Head.
FLAIR magnetic resonance.
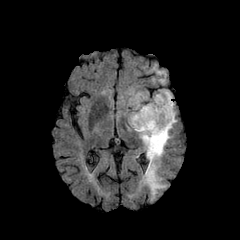
T1-weighted MR.
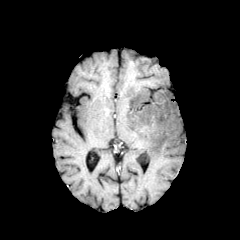
Post-contrast T1-weighted MR image.
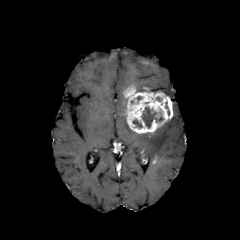
T2-weighted magnetic resonance.
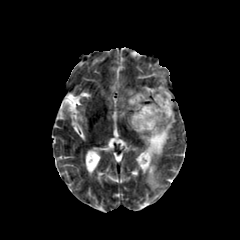
Edema at [x1=140, y1=111, x2=176, y2=187].
Enhancing tumor at [x1=125, y1=87, x2=174, y2=134].
Non-enhancing tumor core at [x1=144, y1=108, x2=154, y2=127].